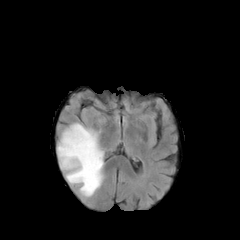
FLAIR MR image.
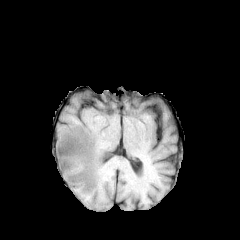
Same slice, T1-weighted MRI.
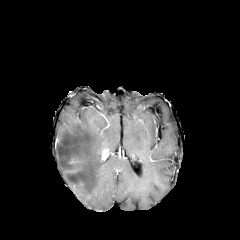
Post-contrast T1-weighted magnetic resonance.
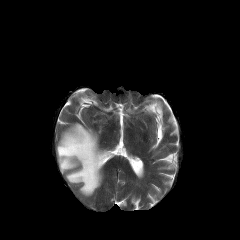
T2-weighted MR image.
Head
<segmentation>
  <edema>box(57, 123, 103, 196)</edema>
</segmentation>